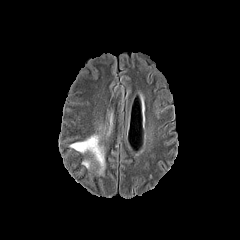
FLAIR magnetic resonance.
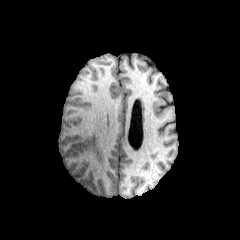
T1-weighted MR of the same slice.
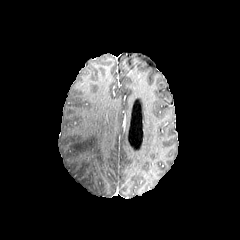
Post-contrast T1-weighted magnetic resonance.
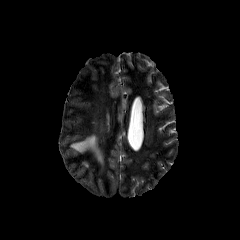
T2-weighted MR image.
Brain.
3 edema regions are located at 68, 132, 105, 176; 104, 112, 112, 136; 81, 158, 91, 169.